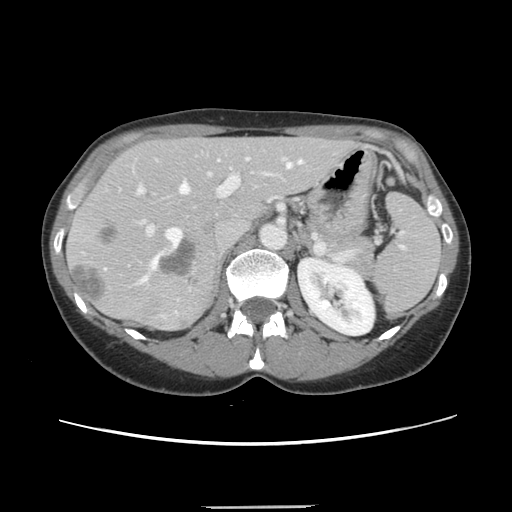 Computed tomography

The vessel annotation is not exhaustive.
liver_tumor:
  - bbox(158, 238, 197, 276)
  - bbox(73, 265, 105, 300)
  - bbox(99, 226, 118, 242)
hepatic_vessel:
  - bbox(246, 158, 248, 159)
  - bbox(137, 185, 143, 193)
  - bbox(139, 220, 144, 223)
  - bbox(147, 226, 152, 234)
  - bbox(140, 277, 146, 281)
  - bbox(282, 158, 290, 167)
  - bbox(150, 251, 162, 267)
  - bbox(264, 173, 270, 174)
  - bbox(298, 160, 301, 162)
  - bbox(217, 175, 238, 196)
  - bbox(166, 228, 181, 245)
  - bbox(179, 182, 188, 193)
  - bbox(207, 173, 209, 174)